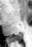 MR, Hippocampus
Posterior hippocampus = 10, 34, 21, 40.